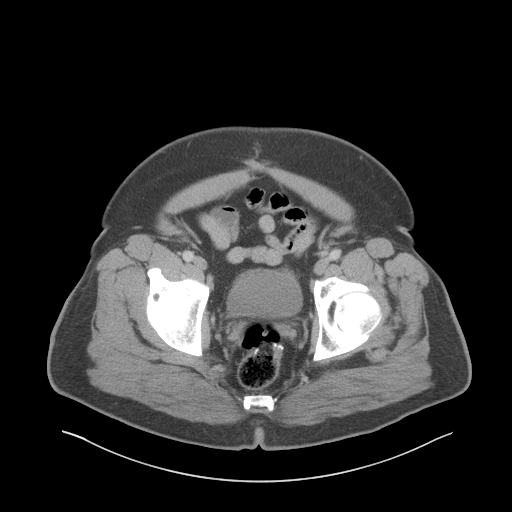

CT scan slice. 512x512. Pelvis.
The urinary bladder lies within region(228, 270, 299, 313).